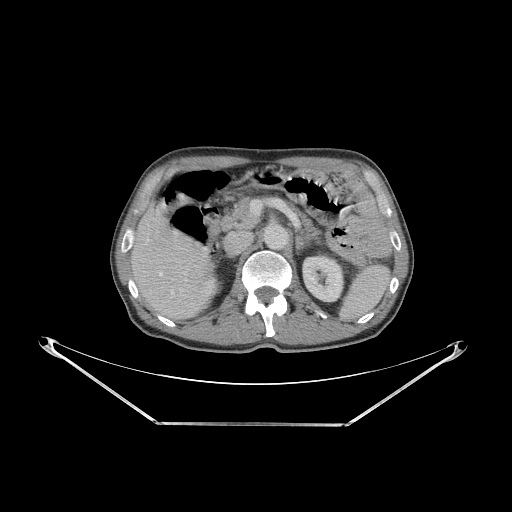
Image size 512x512; CT

kidney:
  - [x1=303, y1=257, x2=342, y2=300]
liver:
  - [x1=131, y1=199, x2=219, y2=318]
bone:
  - [x1=242, y1=251, x2=291, y2=336]
  - [x1=129, y1=280, x2=137, y2=297]
  - [x1=358, y1=313, x2=373, y2=322]
  - [x1=122, y1=230, x2=131, y2=251]
  - [x1=158, y1=316, x2=174, y2=326]
  - [x1=391, y1=232, x2=400, y2=249]
  - [x1=390, y1=278, x2=397, y2=292]